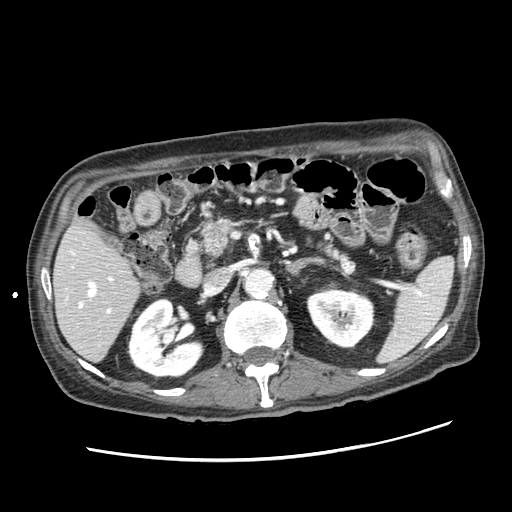

CT image

- pancreatic tumor: 210 226 228 242
- pancreas: 317 244 353 272, 203 221 234 257